CT image.

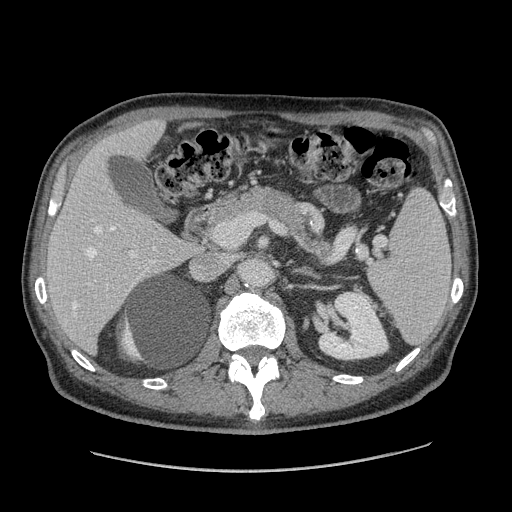

2 pancreas regions are bounded by l=202, t=189, r=267, b=249; l=281, t=206, r=332, b=253. The pancreatic tumor appears at l=257, t=190, r=294, b=220.